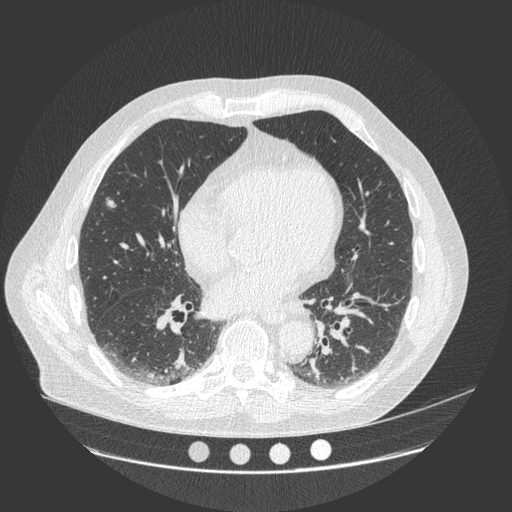 Image size 512x512; Lung; CT image
{"lung_tumor": ["left=103, top=196, right=117, bottom=211"]}